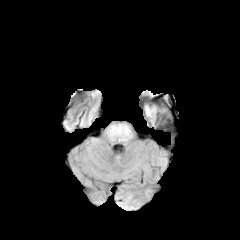
FLAIR MR image.
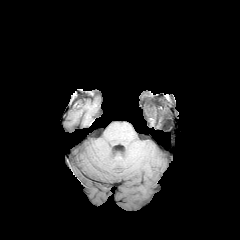
T1-weighted magnetic resonance.
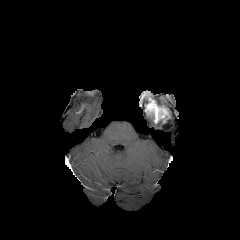
Same slice, post-contrast T1-weighted magnetic resonance.
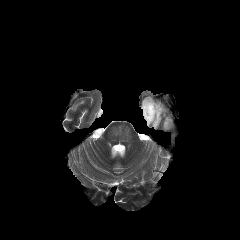
T2-weighted MRI.
Brain
Enhancing tumor: bbox=[145, 102, 164, 122].